Brain
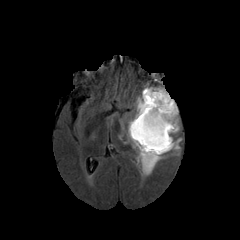
FLAIR MRI.
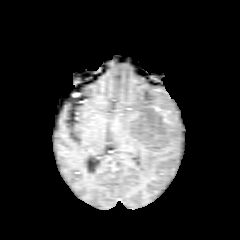
T1-weighted magnetic resonance.
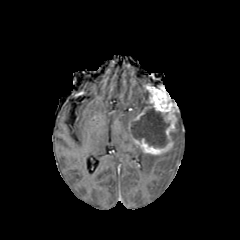
Same slice, post-contrast T1-weighted MR.
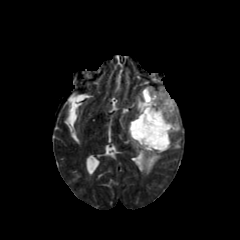
T2-weighted MRI of the same slice.
3 edema regions are bounded by box=[137, 147, 164, 174]; box=[134, 89, 144, 116]; box=[171, 122, 182, 151]. The enhancing tumor is located at box=[129, 85, 178, 155]. 2 non-enhancing tumor core regions appear at box=[130, 108, 169, 147]; box=[141, 91, 151, 110].